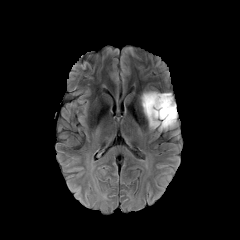
FLAIR MRI.
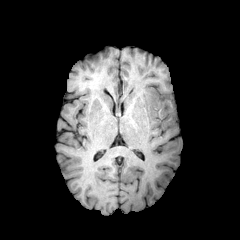
T1-weighted MR image.
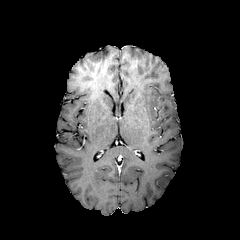
Post-contrast T1-weighted MR.
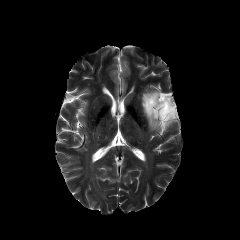
T2-weighted MR.
Head
The edema is located at rect(141, 89, 177, 132). The non-enhancing tumor core is located at rect(151, 96, 175, 124).